CT
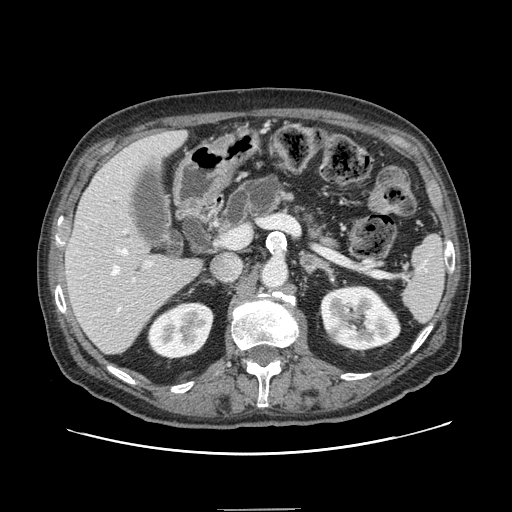
Pancreas = <box>219,174,341,250</box>.